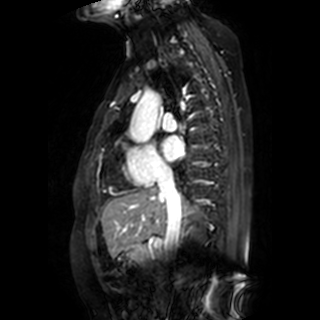
Cardiac; MR
Left atrium: bounding box {"x1": 162, "y1": 136, "x2": 182, "y2": 161}.